Liver | 512x512 px | CT image 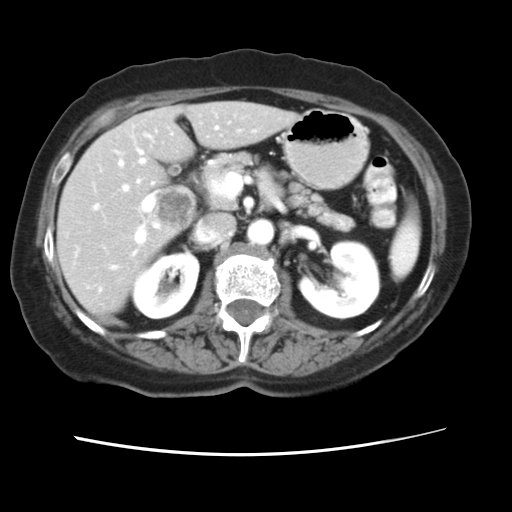

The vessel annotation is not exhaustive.
{"partial": true, "hepatic_vessel": {"n_total": 20, "boxes": ["box=[137, 180, 139, 183]", "box=[99, 288, 101, 291]", "box=[122, 185, 128, 190]", "box=[134, 224, 146, 244]", "box=[137, 149, 144, 163]", "box=[115, 151, 123, 166]", "box=[252, 130, 255, 132]", "box=[215, 126, 218, 128]", "box=[133, 251, 136, 255]", "box=[110, 266, 116, 268]", "box=[153, 223, 159, 227]", "box=[145, 133, 153, 141]", "box=[93, 205, 99, 209]", "box=[76, 247, 79, 254]", "box=[237, 130, 240, 132]"]}, "liver_tumor": ["box=[158, 191, 192, 225]"]}